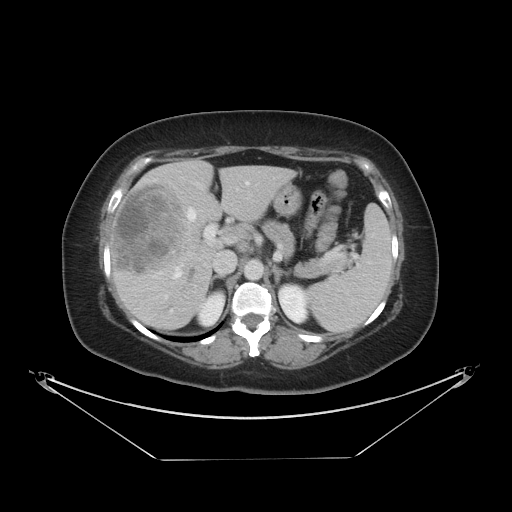 CT; Liver
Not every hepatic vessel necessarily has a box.
<segmentation>
  <liver_tumor><box>111,180,187,273</box></liver_tumor>
  <hepatic_vessel><box>188,208,194,219</box>, <box>245,181,249,185</box>, <box>172,268,180,278</box></hepatic_vessel>
</segmentation>